FLAIR MRI.
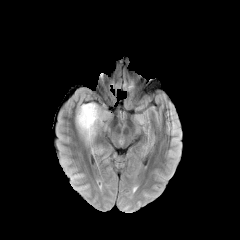
T1-weighted MR image.
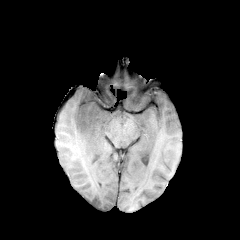
Post-contrast T1-weighted MR.
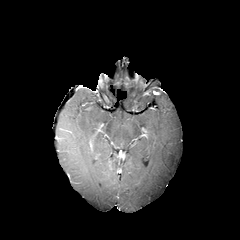
T2-weighted MR.
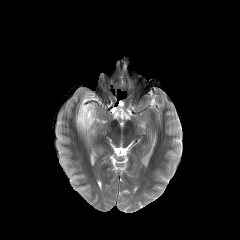
Head; Image size 240x240
<segmentation>
  <edema>region(76, 92, 102, 141)</edema>
</segmentation>